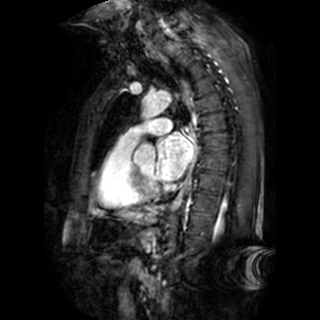 MR image | Cardiac | 320x320 px

The left atrium is bounded by (x1=156, y1=132, x2=193, y2=180).